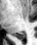 MR
• posterior hippocampus: left=15, top=33, right=24, bottom=39